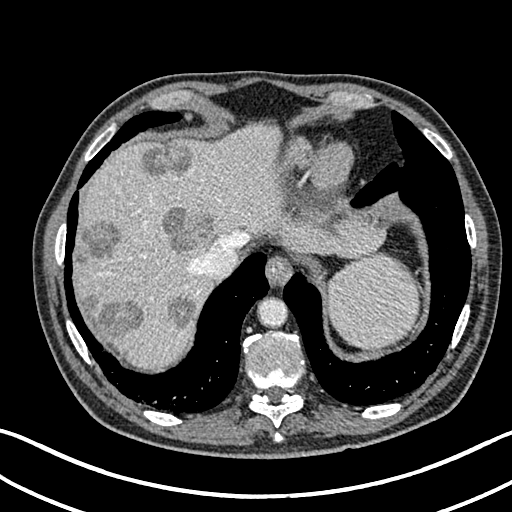 Image size 512x512; CT slice

The liver is at bbox(75, 124, 382, 368). 8 focal liver lesion regions appear at bbox(142, 142, 193, 175); bbox(117, 349, 126, 358); bbox(83, 296, 93, 308); bbox(162, 207, 213, 251); bbox(167, 297, 195, 328); bbox(98, 301, 142, 335); bbox(82, 222, 117, 258); bbox(76, 253, 87, 261).